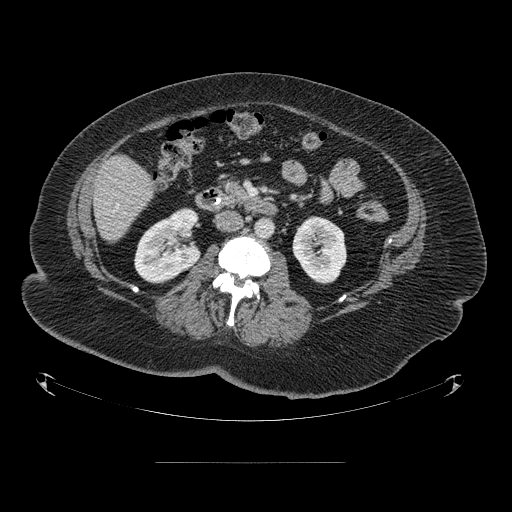 CT slice.

Pancreas — box(222, 181, 257, 205).